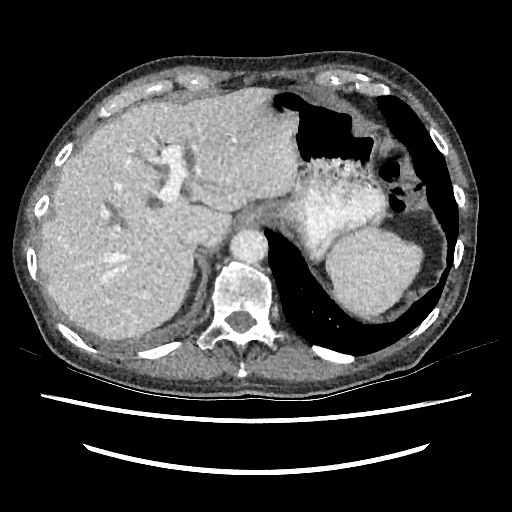 CT image.
Liver: [x1=38, y1=89, x2=296, y2=340].